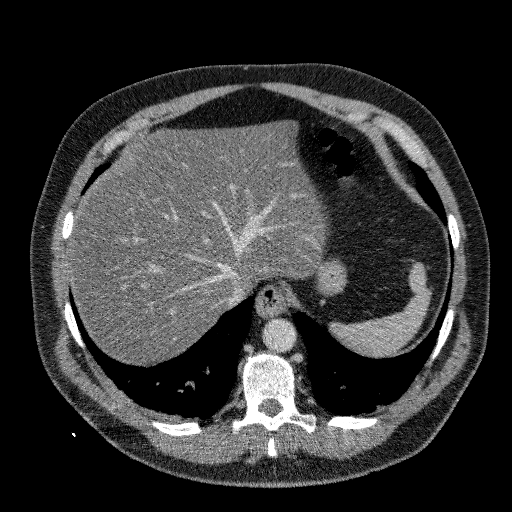 Computed tomography
{
  "liver": [
    "x1=69, y1=120, x2=324, y2=364"
  ]
}